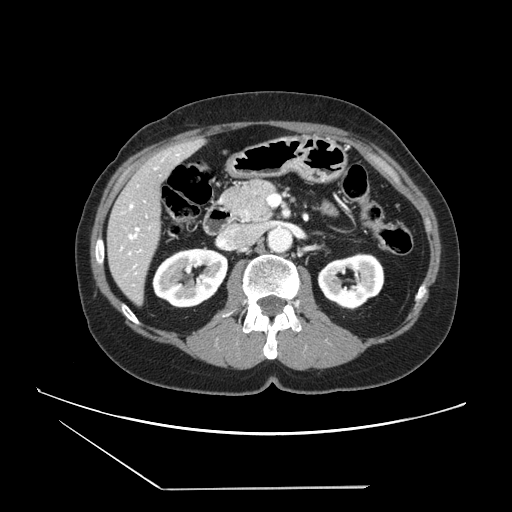 CT scan slice; Abdomen

The pancreas is located at left=222, top=181, right=275, bottom=221.